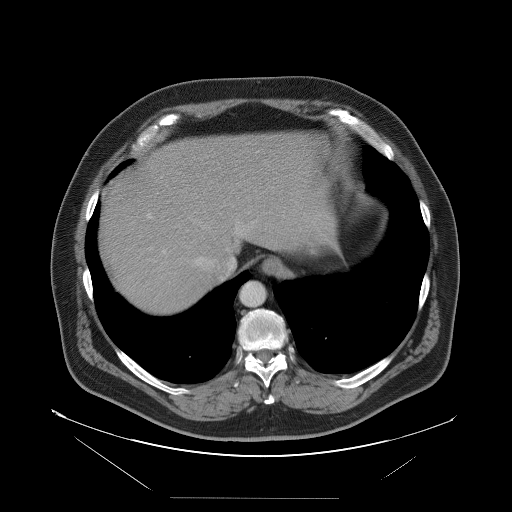
512x512 px; Computed tomography

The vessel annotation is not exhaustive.
5 hepatic vessel regions are located at (left=148, top=213, right=151, bottom=217), (left=241, top=229, right=243, bottom=231), (left=227, top=258, right=234, bottom=269), (left=196, top=257, right=203, bottom=264), (left=163, top=250, right=165, bottom=253).